Image size 512x512. CT slice. Image width 387 mm. Liver. 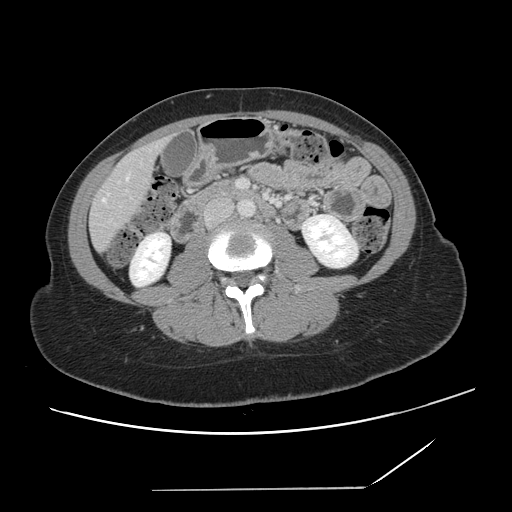 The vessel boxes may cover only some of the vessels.
Hepatic vessel at <bbox>102, 199, 106, 202</bbox>, <bbox>126, 175, 129, 179</bbox>.